Image width 438 mm, CT, Slice 22 of 44

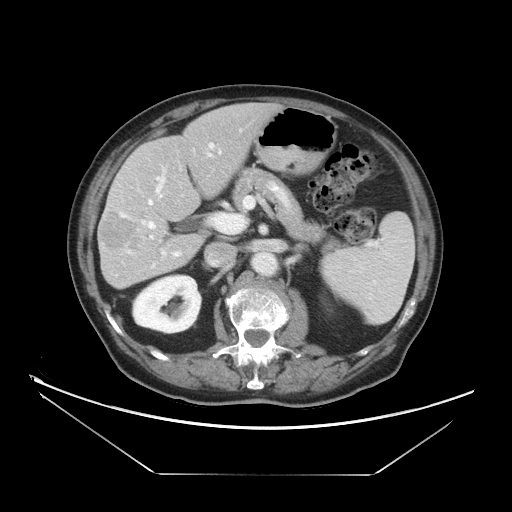 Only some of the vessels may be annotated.
<segmentation>
  <liver_tumor>box=[99, 213, 140, 249]</liver_tumor>
  <hepatic_vessel>box=[178, 252, 180, 254]; box=[157, 178, 163, 194]; box=[161, 249, 165, 255]; box=[148, 222, 154, 228]; box=[219, 151, 220, 153]; box=[210, 144, 212, 146]; box=[148, 199, 153, 204]; box=[150, 235, 153, 239]</hepatic_vessel>
</segmentation>